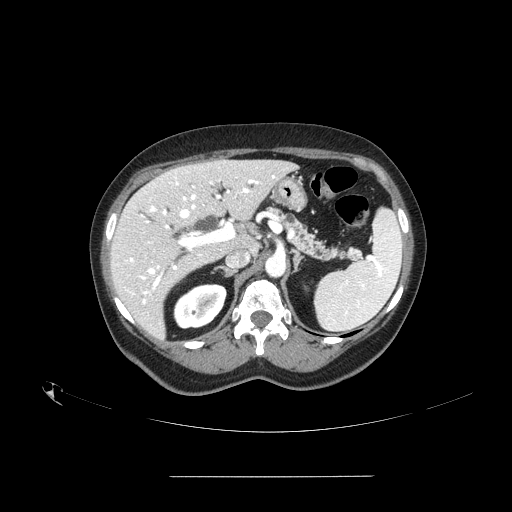

CT, Image size 512x512
Pancreas: bounding box <box>270,208,362,261</box>.